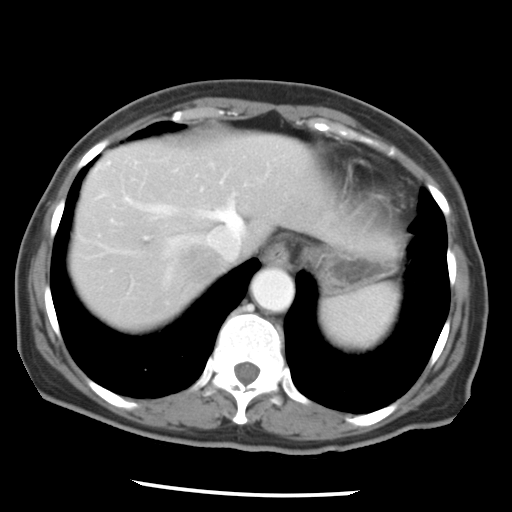 Image size 512x512 | CT scan slice
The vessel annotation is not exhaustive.
<segmentation>
  <liver_tumor>bbox=[177, 244, 222, 286]</liver_tumor>
  <hepatic_vessel>bbox=[244, 183, 246, 184]; bbox=[197, 192, 246, 259]; bbox=[123, 195, 175, 214]; bbox=[217, 182, 224, 185]; bbox=[171, 239, 182, 246]; bbox=[103, 161, 110, 166]; bbox=[101, 194, 104, 195]</hepatic_vessel>
</segmentation>